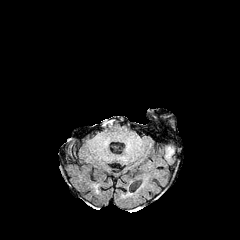
FLAIR MR.
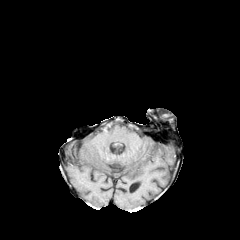
T1-weighted magnetic resonance.
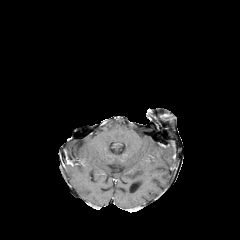
Same slice, post-contrast T1-weighted magnetic resonance.
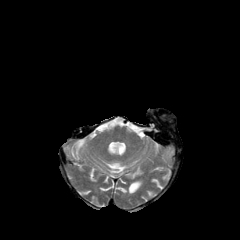
T2-weighted MR of the same slice.
Brain
{
  "edema": [
    "165 147 172 158"
  ]
}